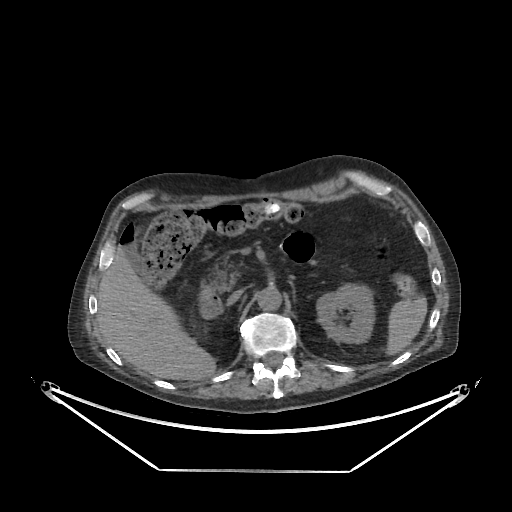

CT.
<segmentation>
  <kidney>(316, 283, 374, 343)</kidney>
  <liver>(93, 245, 215, 379)</liver>
</segmentation>